Slice 59 of 97. Image size 512x512. CT slice. 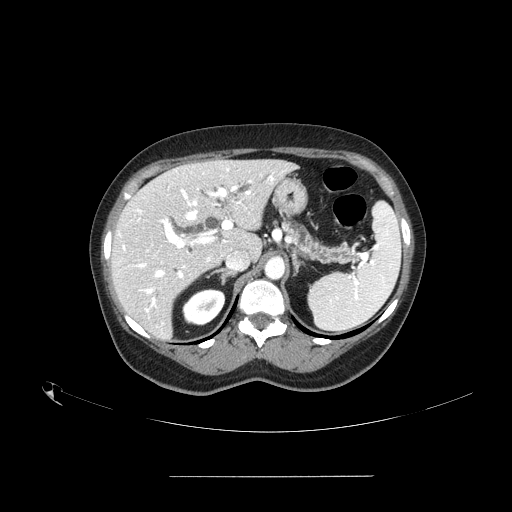 Findings:
• pancreas: (283,218,356,263)